512x512 | Field of view 478x478 mm | CT image 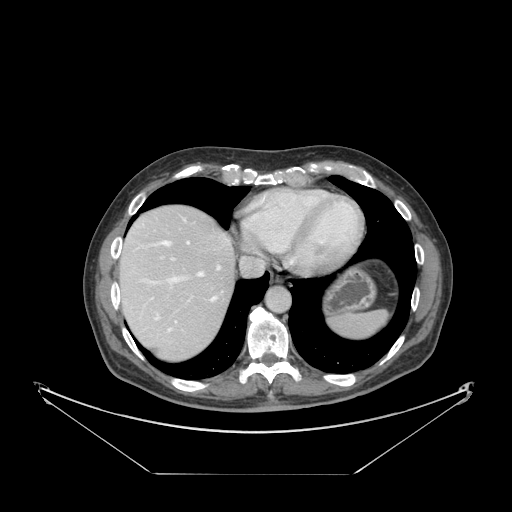

spleen:
  - [328, 311, 387, 340]